CT image. 512x512 px. Slice 57 of 103.

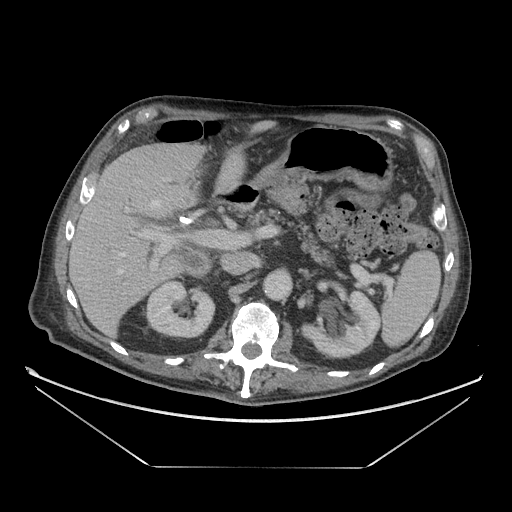 2 pancreas regions are bounded by bbox(304, 227, 333, 266); bbox(249, 211, 279, 223).